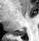
Magnetic resonance. Hippocampus. The posterior hippocampus lies within (14,31,24,35).